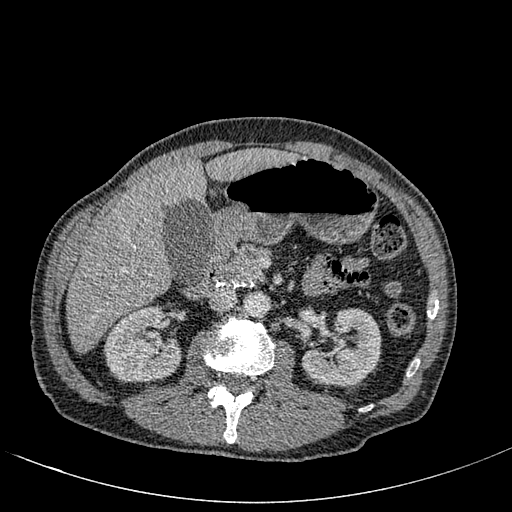

512x512 | CT slice
The liver is bounded by 67:148:293:352. 2 kidney regions appear at 104:307:180:381, 302:309:380:385.